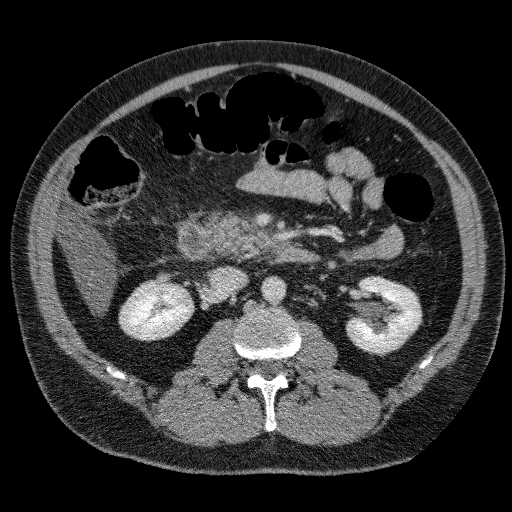 CT slice; 512x512 px
Liver: bounding box region(56, 214, 114, 310).
Kidney: bounding box region(121, 282, 191, 339); region(347, 278, 420, 351).